Image size 240x240
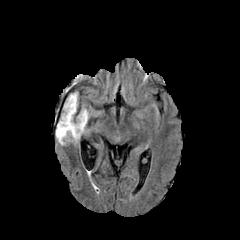
FLAIR MR image.
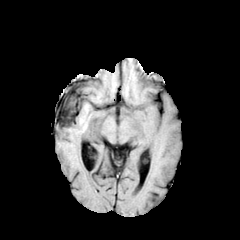
T1-weighted MR image of the same slice.
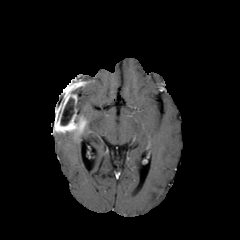
Same slice, post-contrast T1-weighted MRI.
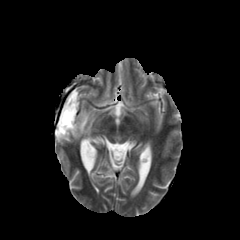
T2-weighted magnetic resonance.
Non-enhancing tumor core — [57, 77, 85, 125].
Edema — [56, 132, 80, 144], [77, 86, 88, 121].
Enhancing tumor — [54, 106, 85, 133], [62, 92, 77, 109], [64, 86, 77, 95].